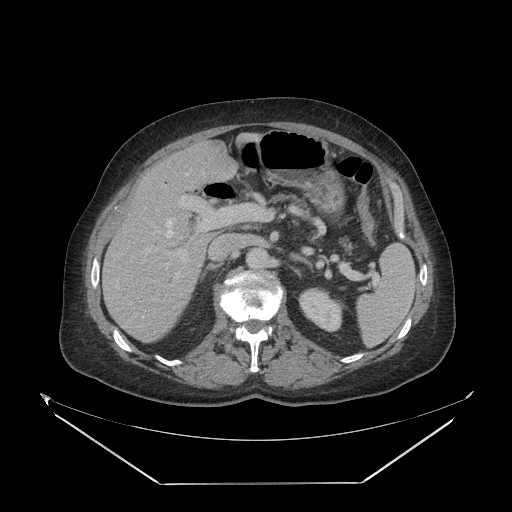
512x512; Abdomen; CT

Findings:
• pancreas: bbox(339, 236, 354, 252); bbox(269, 192, 311, 212)